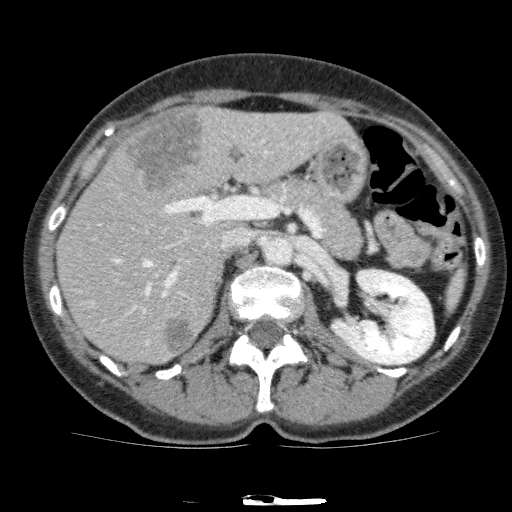 CT scan slice

Kidney: l=332, t=270, r=433, b=364.
Hepatic lesion: l=162, t=311, r=195, b=355; l=121, t=107, r=203, b=193.
Liver: l=56, t=107, r=358, b=361.